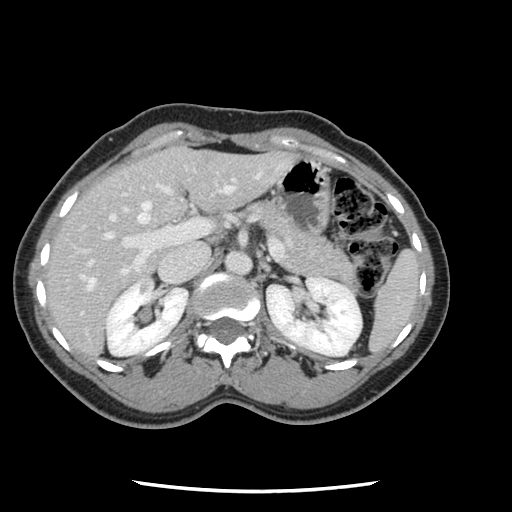
Abdomen, Computed tomography
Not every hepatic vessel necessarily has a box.
11 hepatic vessel regions are bounded by 256:173:259:177, 89:261:91:264, 138:201:149:222, 105:232:111:237, 220:178:234:192, 156:184:169:191, 121:219:208:268, 166:226:173:229, 80:275:94:288, 110:214:115:219, 122:268:127:272.